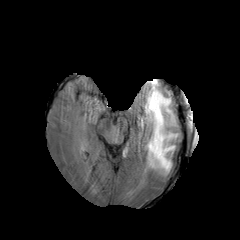
FLAIR magnetic resonance.
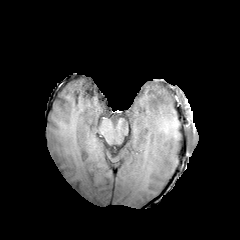
T1-weighted MR image.
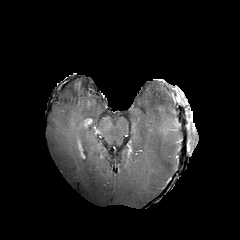
Post-contrast T1-weighted magnetic resonance.
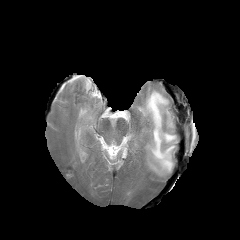
T2-weighted magnetic resonance of the same slice.
Head
<segmentation>
  <edema>(138,81,178,176)</edema>
</segmentation>